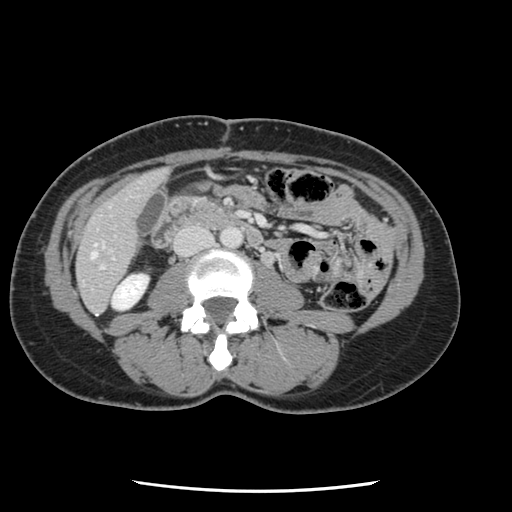 CT

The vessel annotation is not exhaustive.
<segmentation>
  <hepatic_vessel>left=91, top=244, right=96, bottom=257; left=101, top=265, right=102, bottom=267</hepatic_vessel>
</segmentation>